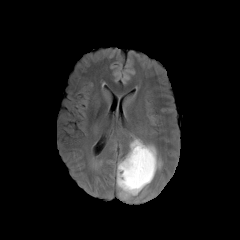
FLAIR MR.
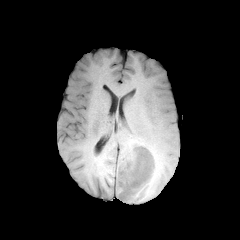
T1-weighted magnetic resonance.
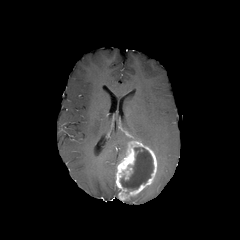
Post-contrast T1-weighted MRI.
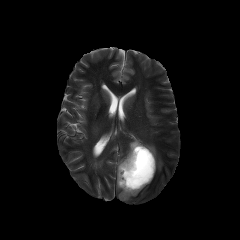
T2-weighted magnetic resonance.
Head
non-enhancing_tumor_core:
  - x1=121 y1=147 x2=153 y2=188
edema:
  - x1=129 y1=135 x2=162 y2=170
  - x1=117 y1=151 x2=126 y2=164
enhancing_tumor:
  - x1=115 y1=142 x2=156 y2=199